MRI slice. Image size 34x48. Slice 22 of 40. Hippocampus.
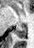
Posterior hippocampus: bounding box [14, 28, 26, 38].